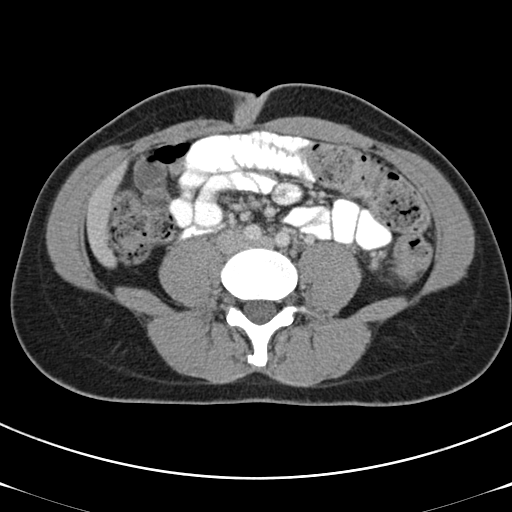

Computed tomography
Colon tumor: bounding box region(394, 235, 432, 278).